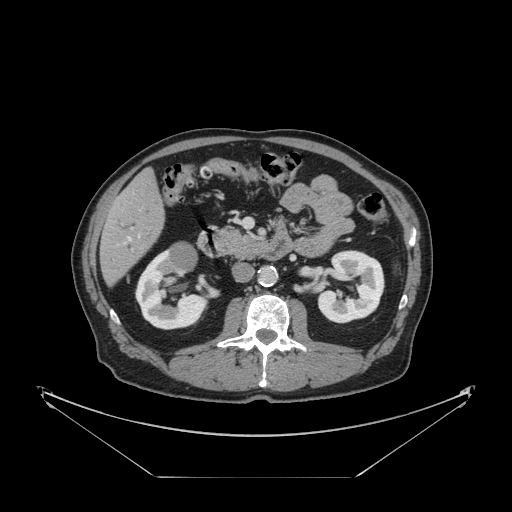

Abdomen | CT image
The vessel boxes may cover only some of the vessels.
* hepatic vessel: bbox(127, 237, 130, 241); bbox(123, 243, 125, 244)